Computed tomography.
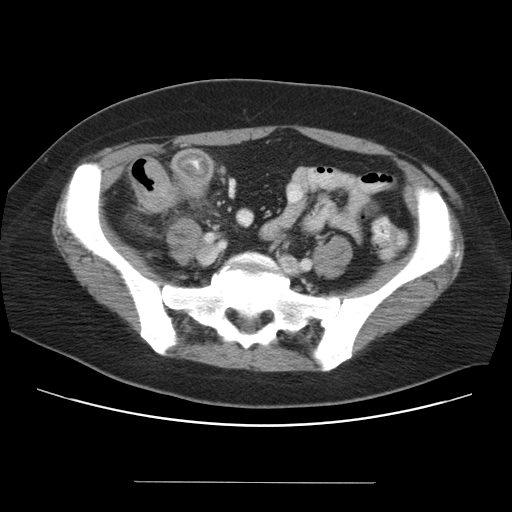
Colon tumor — l=136, t=160, r=172, b=211; l=183, t=178, r=206, b=194.